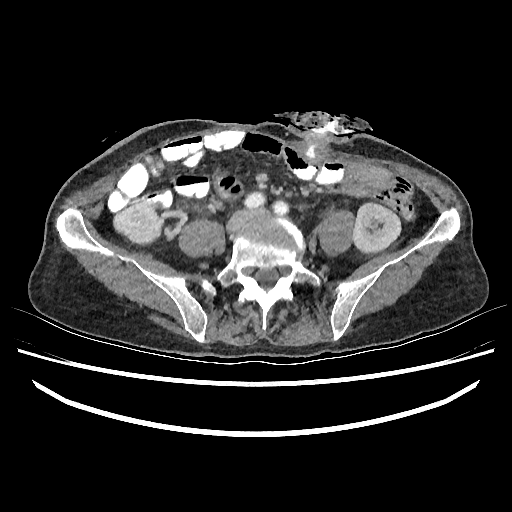 Computed tomography. Annotated regions:
• kidney: [x1=114, y1=206, x2=160, y2=242], [x1=353, y1=203, x2=400, y2=251]